Slice index 32; CT slice
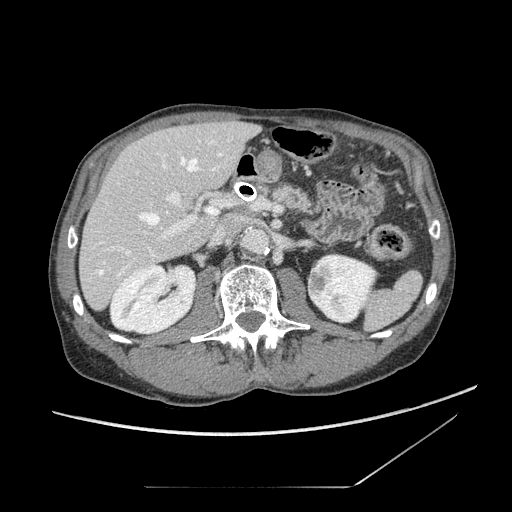

<segmentation>
  <pancreas>rect(274, 186, 310, 213)</pancreas>
</segmentation>